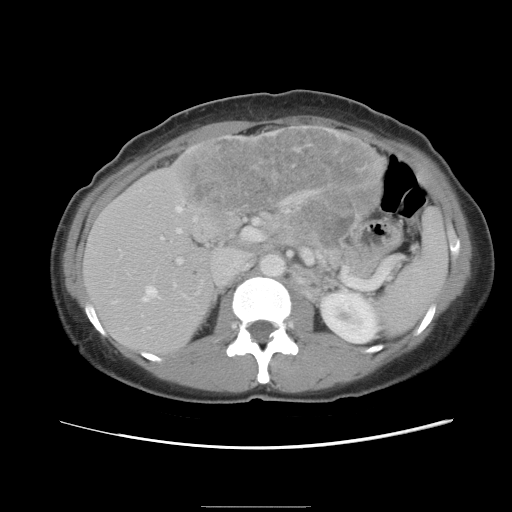

Computed tomography. Liver. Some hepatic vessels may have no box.
9 hepatic vessel regions are bounded by x1=193 y1=216 x2=196 y2=219, x1=142 y1=286 x2=160 y2=300, x1=173 y1=283 x2=174 y2=284, x1=176 y1=258 x2=181 y2=261, x1=177 y1=228 x2=180 y2=231, x1=211 y1=245 x2=251 y2=284, x1=160 y1=237 x2=162 y2=238, x1=175 y1=206 x2=180 y2=210, x1=241 y1=218 x2=263 y2=242. The liver tumor is located at x1=175 y1=127 x2=380 y2=246.